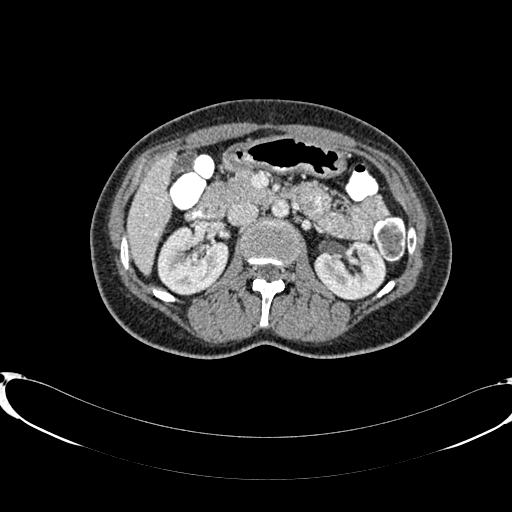
CT slice. Image size 512x512.
{
  "liver": [
    "127:152:177:273"
  ],
  "kidney": [
    "316:243:384:298",
    "159:227:226:293"
  ]
}